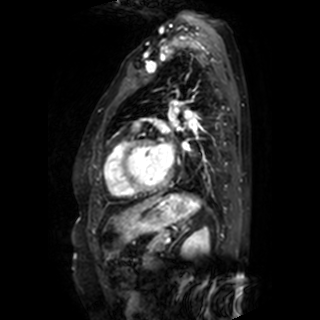 320x320 px | Cardiac | Magnetic resonance
left_atrium:
  - <bbox>157, 144, 174, 165</bbox>